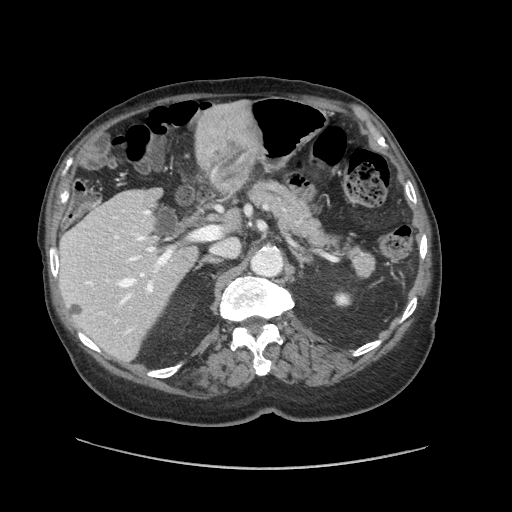
CT image. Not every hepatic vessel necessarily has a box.
8 hepatic vessel regions appear at [155,250,171,270], [136,234,142,238], [148,247,153,251], [117,278,135,287], [191,226,220,240], [211,240,237,255], [141,273,143,276], [148,285,151,290]. The liver tumor is bounded by [200,129,249,190].